Slice index 68. 240x240 px.
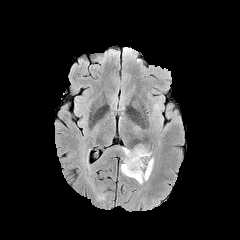
FLAIR MR image.
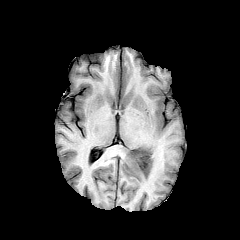
T1-weighted MR image.
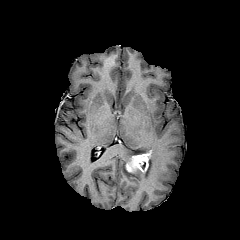
Post-contrast T1-weighted MRI.
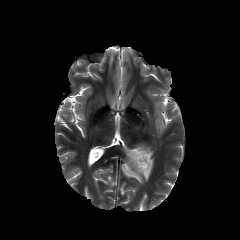
T2-weighted MR.
- enhancing tumor: [126, 150, 151, 172]
- edema: [119, 144, 153, 184]